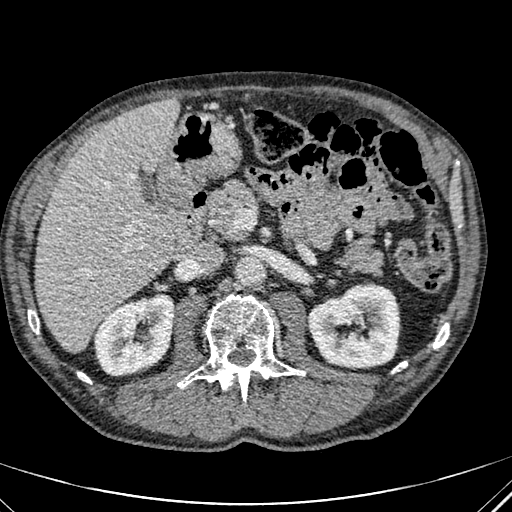
512x512 | Computed tomography
Segmented structures:
- kidney: bbox(95, 295, 173, 374); bbox(309, 286, 398, 366)
- liver: bbox(35, 98, 184, 352)